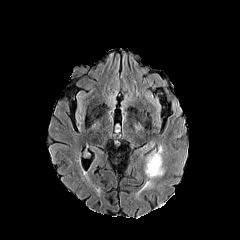
FLAIR MRI.
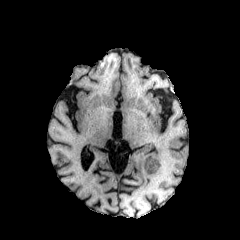
T1-weighted MRI.
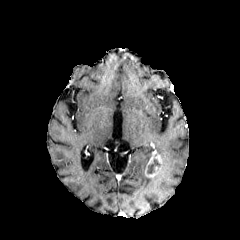
Post-contrast T1-weighted MR.
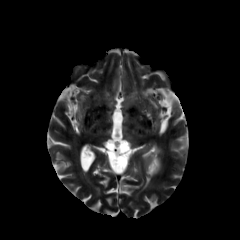
Same slice, T2-weighted MR image.
Brain | 240x240
{"non-enhancing_tumor_core": ["box=[148, 160, 158, 173]"], "enhancing_tumor": ["box=[144, 155, 162, 176]"], "edema": ["box=[147, 147, 161, 158]", "box=[147, 167, 162, 179]"]}